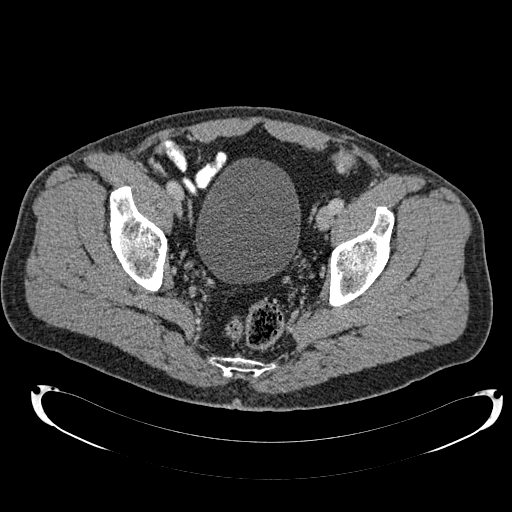 Pelvis; CT image
Urinary bladder = <bbox>195, 158, 300, 283</bbox>.